Slice index 393; Image size 512x512; Computed tomography; Abdomen
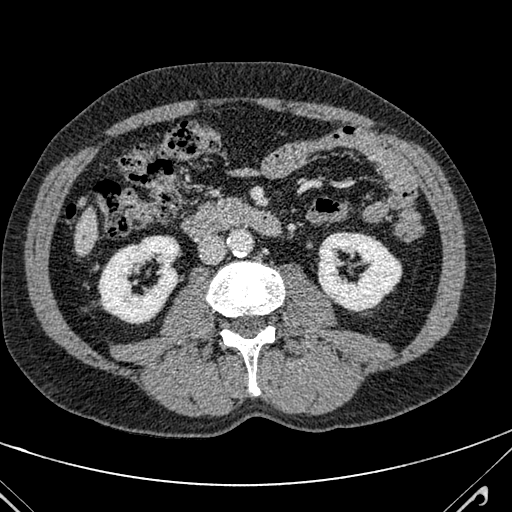 {"liver": ["x1=75, y1=208, x2=96, y2=253"]}